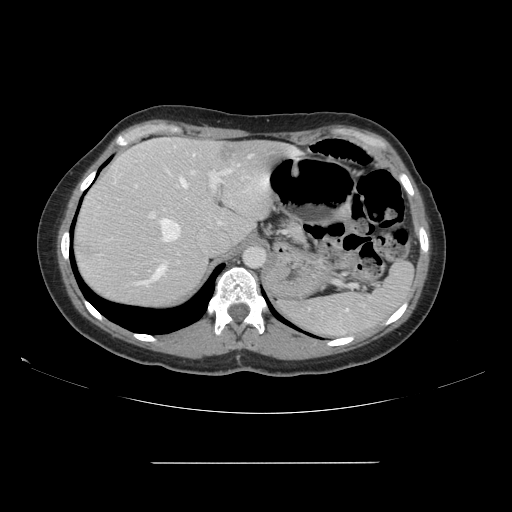
CT image | Liver

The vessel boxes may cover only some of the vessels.
Findings:
• hepatic vessel: rect(174, 146, 175, 147); rect(149, 212, 155, 217); rect(210, 170, 231, 189); rect(160, 218, 180, 241); rect(180, 177, 187, 187); rect(135, 185, 136, 187); rect(114, 176, 115, 183); rect(136, 262, 167, 285); rect(248, 155, 252, 157); rect(232, 164, 239, 166); rect(241, 177, 246, 179); rect(192, 171, 195, 173)
• liver tumor: rect(219, 144, 239, 162)